Abdomen; CT image

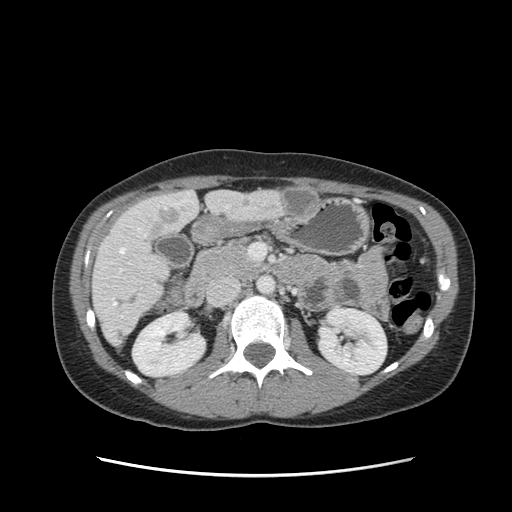
Segmented structures:
* pancreas: x1=193 y1=240 x2=262 y2=280